Abdomen. Slice index 362. CT slice.
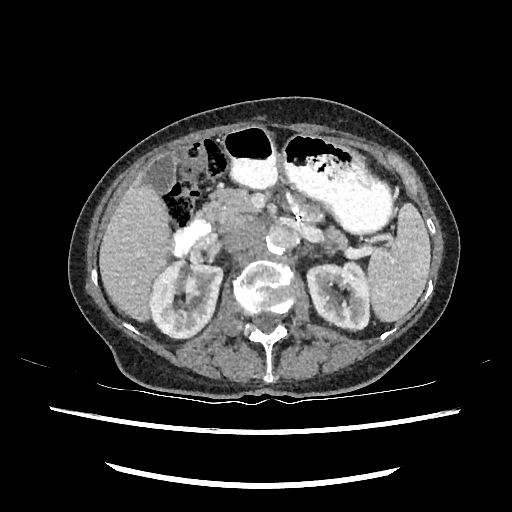
<segmentation>
  <kidney><box>307,263,368,328</box>, <box>150,260,222,337</box></kidney>
  <liver><box>100,173,172,319</box></liver>
</segmentation>